Abdomen, CT scan slice 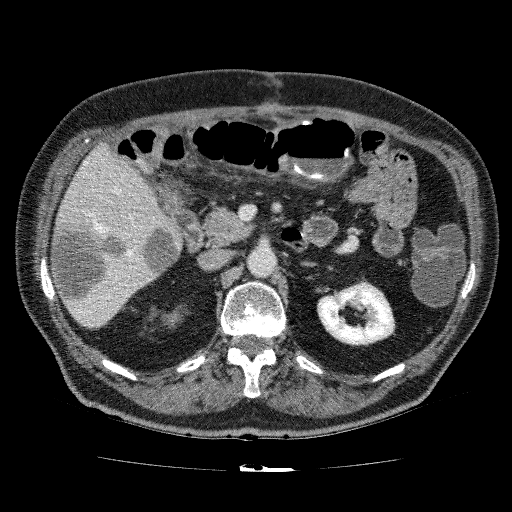 Focal liver lesion — 139, 225, 180, 277; 51, 217, 127, 304.
Kidney — 317, 282, 394, 344.
Liver — 56, 141, 184, 328.